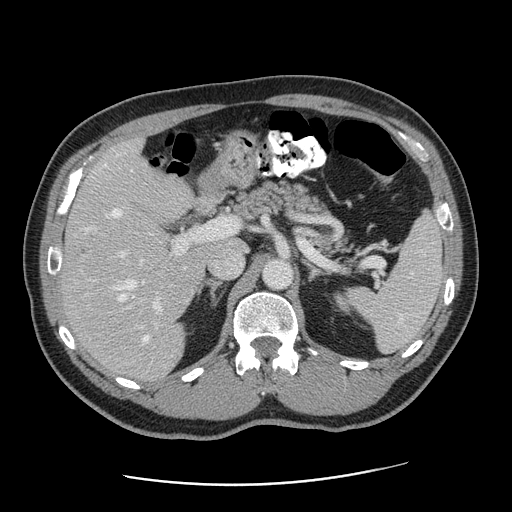 Computed tomography, Abdomen

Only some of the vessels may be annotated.
hepatic_vessel:
  - bbox=[141, 259, 142, 261]
  - bbox=[112, 279, 135, 289]
  - bbox=[118, 252, 124, 256]
  - bbox=[154, 298, 160, 309]
  - bbox=[85, 227, 93, 230]
  - bbox=[143, 336, 148, 342]
  - bbox=[209, 244, 246, 277]
  - bbox=[113, 209, 120, 216]
  - bbox=[118, 293, 125, 300]
  - bbox=[173, 217, 238, 254]
liver_tumor:
  - bbox=[77, 246, 88, 257]